Field of view 200x200 mm, Slice 16/20, 320x320
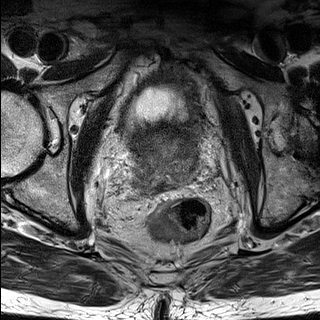
T2-weighted MR.
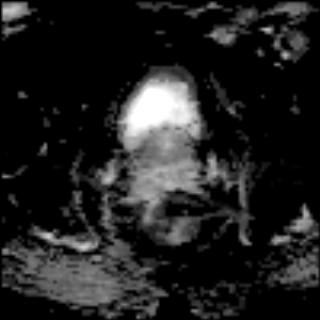
ADC magnetic resonance.
Prostate transition zone = bbox=[135, 134, 197, 181].